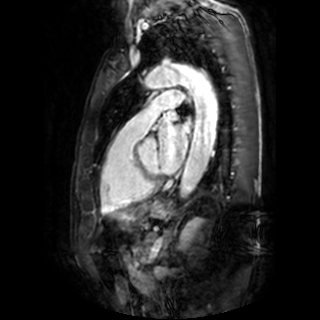
MRI slice, Heart, 320x320

<segmentation>
  <left_atrium>box(159, 124, 189, 174); box(166, 111, 177, 119)</left_atrium>
</segmentation>